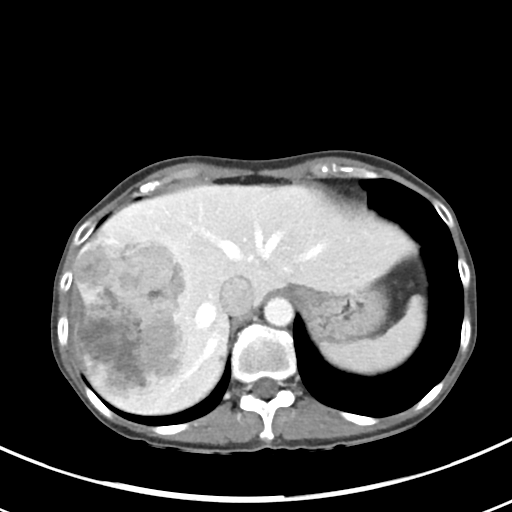
Computed tomography; Liver

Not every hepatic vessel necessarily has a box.
<segmentation>
  <hepatic_vessel>(x1=206, y1=233, x2=213, y2=237), (x1=265, y1=240, x2=270, y2=255), (x1=197, y1=304, x2=213, y2=326), (x1=218, y1=240, x2=240, y2=258), (x1=256, y1=232, x2=261, y2=247), (x1=189, y1=341, x2=213, y2=372), (x1=305, y1=252, x2=309, y2=257)</hepatic_vessel>
  <liver_tumor>(x1=75, y1=225, x2=189, y2=400)</liver_tumor>
</segmentation>